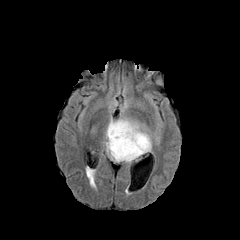
FLAIR magnetic resonance.
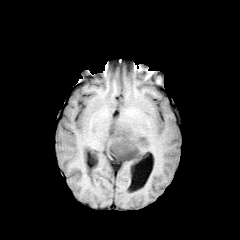
T1-weighted MR image of the same slice.
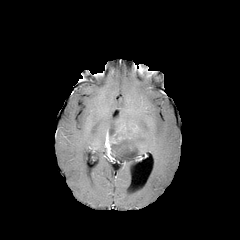
Post-contrast T1-weighted MRI.
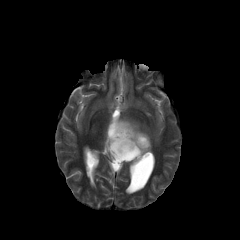
Same slice, T2-weighted magnetic resonance.
2 edema regions are bounded by left=117, top=86, right=127, bottom=96; left=102, top=98, right=153, bottom=165. 2 enhancing tumor regions are located at left=110, top=132, right=138, bottom=145; left=136, top=142, right=147, bottom=153. The non-enhancing tumor core is bounded by left=111, top=137, right=146, bottom=159.